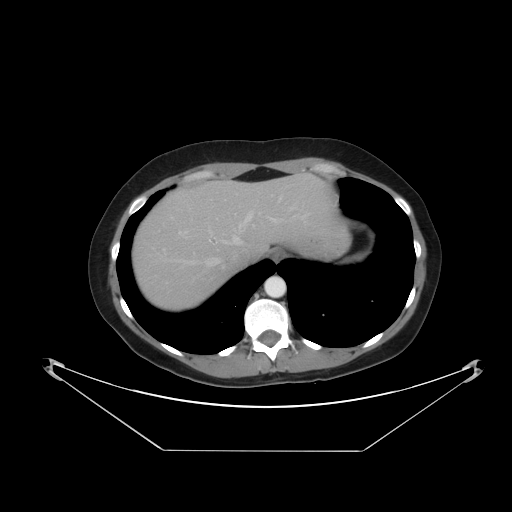 CT, Image size 512x512

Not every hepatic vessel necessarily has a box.
• hepatic vessel: 270 218 280 222, 205 257 220 266, 206 231 243 244, 301 214 308 218, 179 231 186 234, 183 261 194 263, 279 197 281 200, 238 212 252 231